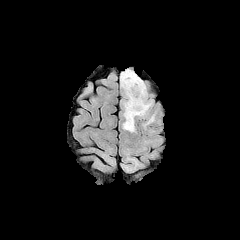
FLAIR magnetic resonance.
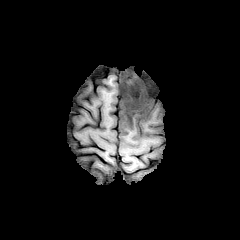
T1-weighted MR.
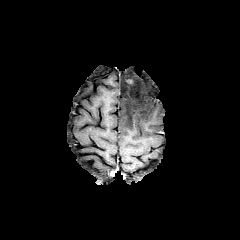
Same slice, post-contrast T1-weighted MR image.
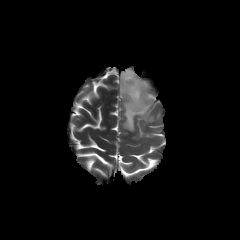
T2-weighted MRI.
Head
Edema: bounding box region(120, 69, 153, 131).
Non-enhancing tumor core: bounding box region(128, 87, 142, 120); region(124, 77, 133, 88).